FLAIR magnetic resonance.
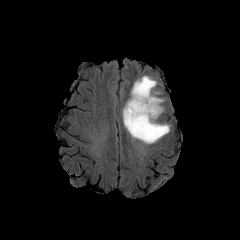
T1-weighted MR image.
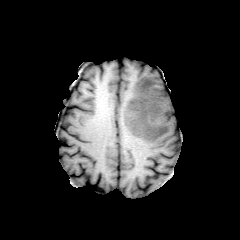
Post-contrast T1-weighted MR image.
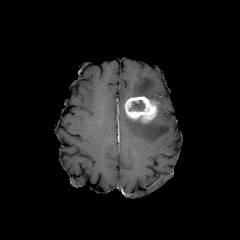
T2-weighted MR.
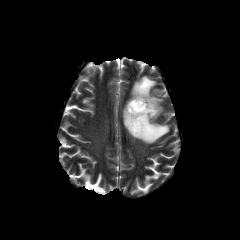
Head
* edema: l=122, t=75, r=170, b=144
* enhancing tumor: l=124, t=96, r=159, b=122
* non-enhancing tumor core: l=130, t=101, r=144, b=110